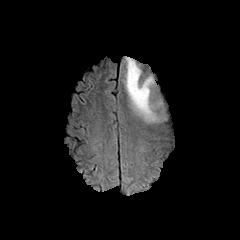
FLAIR MRI.
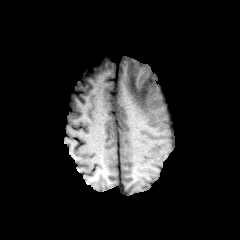
T1-weighted MRI of the same slice.
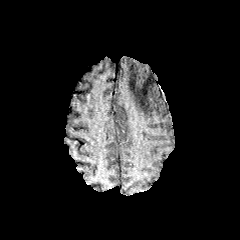
Post-contrast T1-weighted MRI of the same slice.
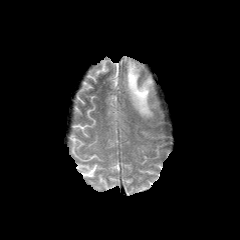
Same slice, T2-weighted MRI.
The edema lies within (x1=125, y1=56, x2=154, y2=118).